Brain
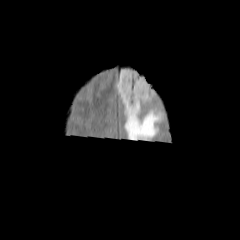
FLAIR MR.
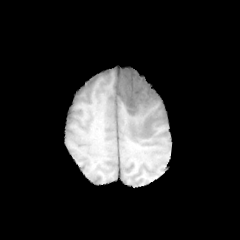
T1-weighted MRI.
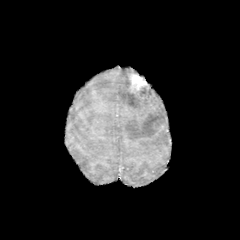
Post-contrast T1-weighted magnetic resonance of the same slice.
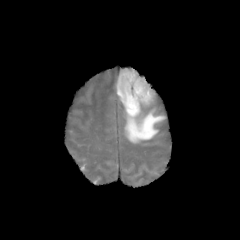
T2-weighted MRI.
enhancing_tumor:
  - x1=127, y1=70, x2=148, y2=94
edema:
  - x1=116, y1=68, x2=165, y2=142